Head
FLAIR MR image.
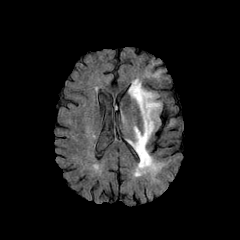
T1-weighted MR image.
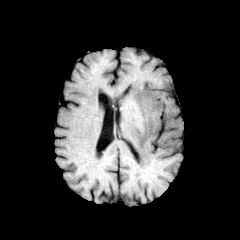
Post-contrast T1-weighted MRI.
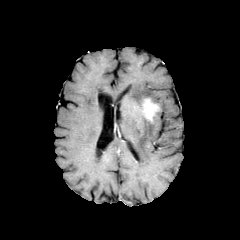
T2-weighted MRI.
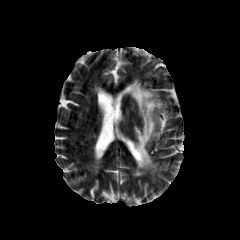
enhancing_tumor:
  - <box>140,98,160,123</box>
edema:
  - <box>126,79,162,176</box>